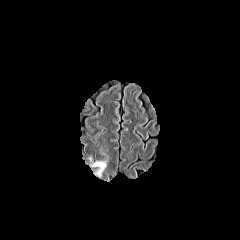
FLAIR MR.
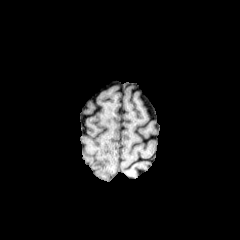
Same slice, T1-weighted MR image.
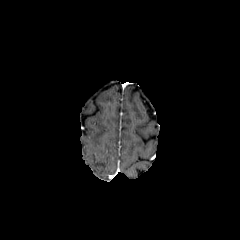
Post-contrast T1-weighted MR image.
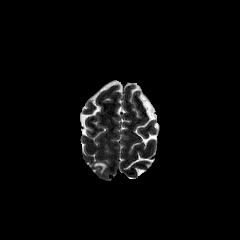
T2-weighted MRI.
Image size 240x240; Brain
The edema lies within bbox(92, 162, 107, 170).